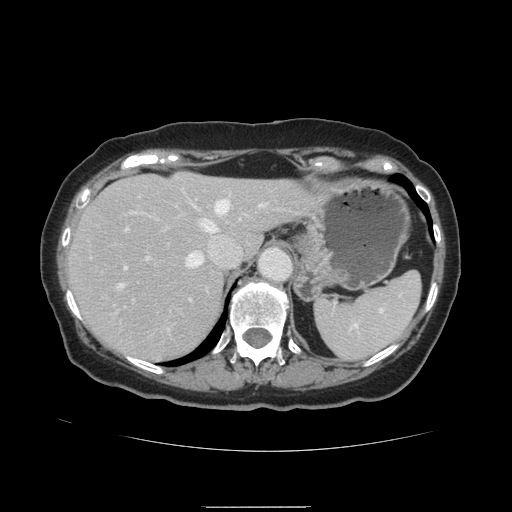 CT; Liver
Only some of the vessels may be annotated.
Annotated regions:
• hepatic vessel: box=[146, 257, 149, 259]; box=[116, 284, 122, 288]; box=[260, 203, 266, 207]; box=[125, 229, 126, 231]; box=[199, 219, 215, 232]; box=[185, 252, 201, 267]; box=[214, 199, 228, 213]